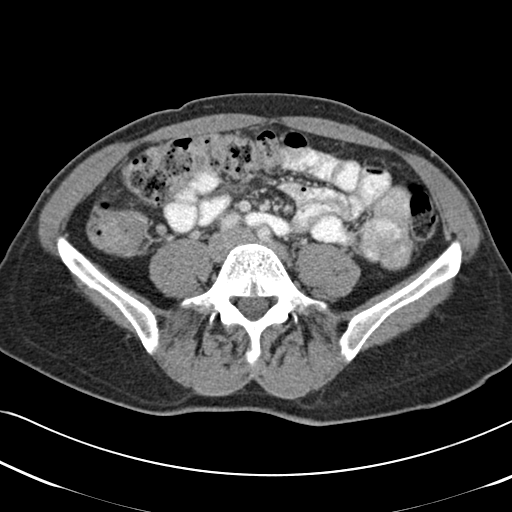
CT image. Findings:
• colon tumor: region(86, 209, 145, 254)